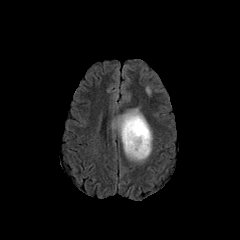
FLAIR MRI.
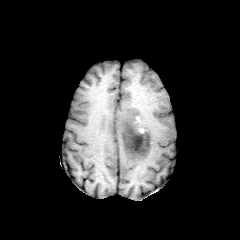
Same slice, T1-weighted MR.
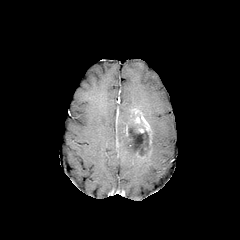
Same slice, post-contrast T1-weighted MR image.
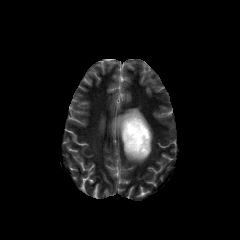
T2-weighted MRI.
Brain
The enhancing tumor is bounded by bbox=[123, 109, 151, 144]. The non-enhancing tumor core is bounded by bbox=[122, 123, 150, 156]. The edema is bounded by bbox=[111, 108, 153, 162].